CT | Abdomen | Slice index 38 | Image width 472 mm

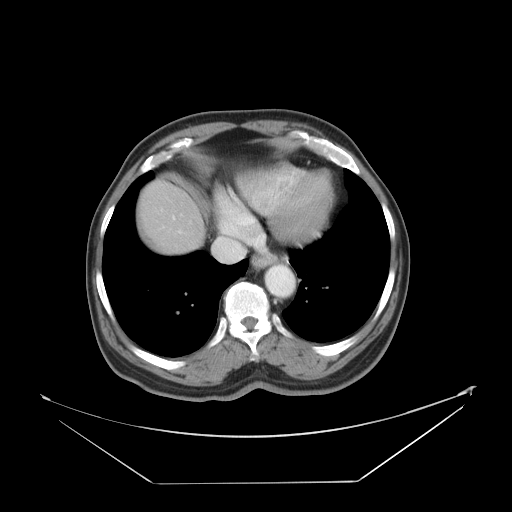 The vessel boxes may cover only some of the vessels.
3 hepatic vessel regions are located at 161 226 164 228, 172 216 174 219, 178 230 182 233.